Slice index 57 | Abdomen | Computed tomography 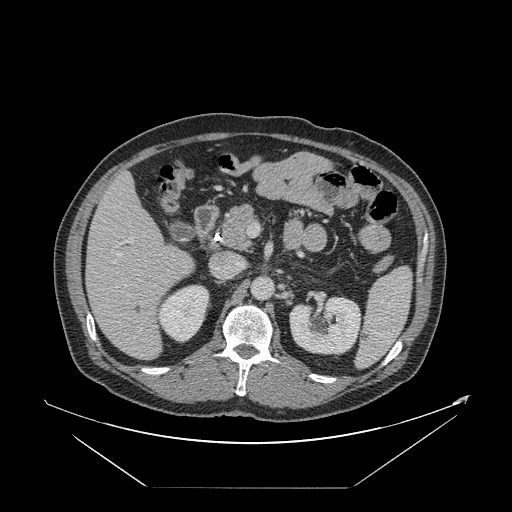
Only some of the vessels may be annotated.
{"hepatic_vessel": ["rect(113, 261, 115, 263)", "rect(125, 238, 132, 242)", "rect(118, 243, 121, 245)", "rect(117, 254, 120, 255)"]}